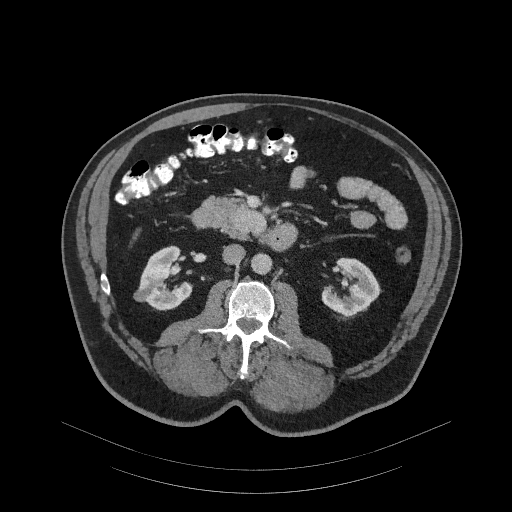 CT scan slice, Abdomen, Image size 512x512

pancreatic tumor: [233,208,266,235] | pancreas: [205,196,255,239]